CT scan slice. Abdomen. 512x512.
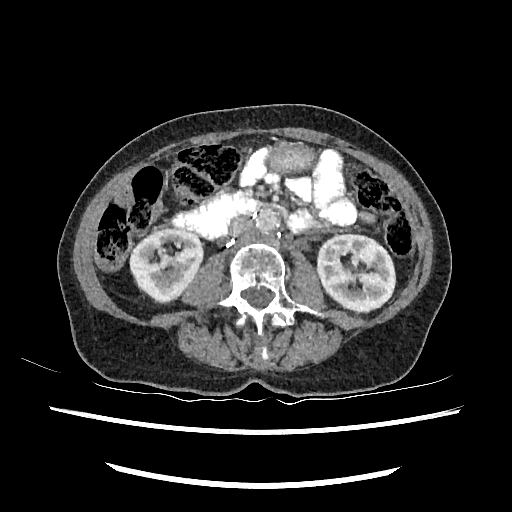

{
  "kidney": [
    "(left=318, top=235, right=394, bottom=310)",
    "(left=130, top=228, right=202, bottom=300)"
  ]
}